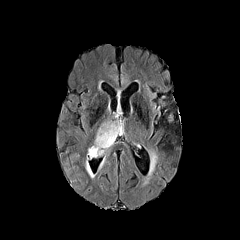
FLAIR MRI.
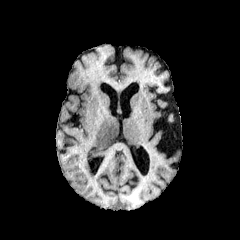
T1-weighted magnetic resonance.
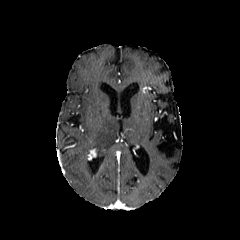
Post-contrast T1-weighted MR.
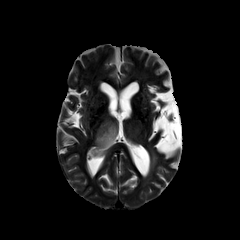
Same slice, T2-weighted magnetic resonance.
Brain.
The enhancing tumor is located at 88,149,96,159. 2 edema regions are bounded by 84,159,92,178; 88,121,119,151.